CT slice, Field of view 700 mm wide, 3.27 mm slice spacing

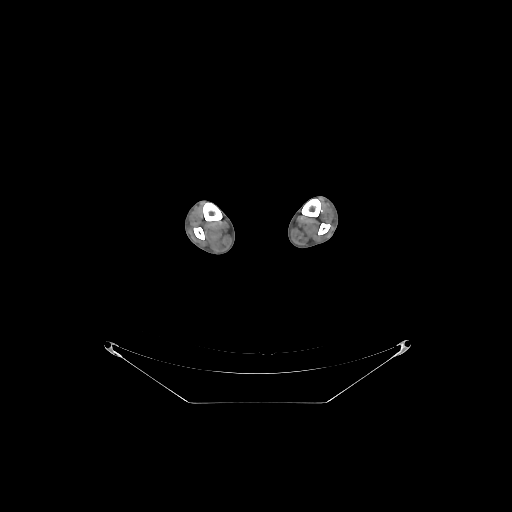

Bone = (302,199,321,216), (318,223,330,234), (193,227,204,239), (203,202,222,221).